Liver. CT image. Image width 358 mm. 512x512.
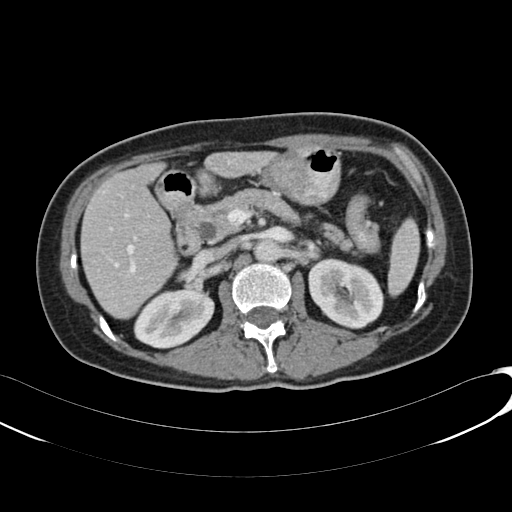

Annotated regions:
* kidney: x1=135 y1=290 x2=213 y2=347, x1=309 y1=260 x2=382 y2=327
* liver: x1=205 y1=152 x2=275 y2=177, x1=81 y1=162 x2=176 y2=316